Brain; 240x240
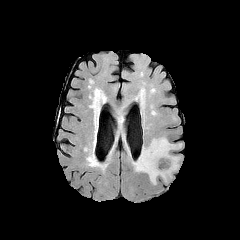
FLAIR magnetic resonance.
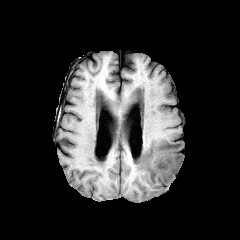
Same slice, T1-weighted magnetic resonance.
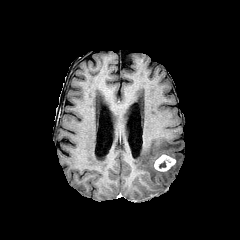
Post-contrast T1-weighted MRI.
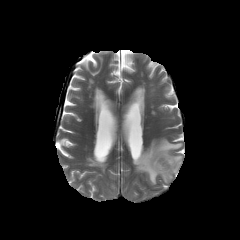
T2-weighted magnetic resonance of the same slice.
Findings:
• edema: 132,137,181,184
• enhancing tumor: 153,154,176,172